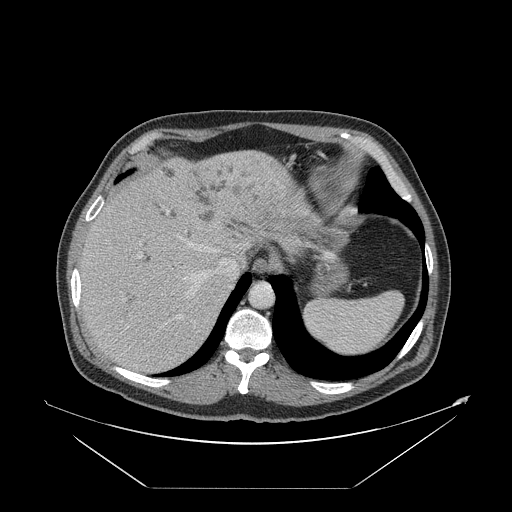
CT, Abdomen
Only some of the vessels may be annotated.
hepatic_vessel:
  - [245, 243, 249, 246]
  - [166, 210, 167, 213]
  - [216, 179, 220, 183]
  - [191, 321, 193, 323]
  - [178, 235, 218, 252]
  - [176, 316, 181, 318]
  - [182, 253, 238, 297]
  - [137, 252, 142, 257]
  - [139, 241, 140, 244]
  - [122, 299, 125, 301]